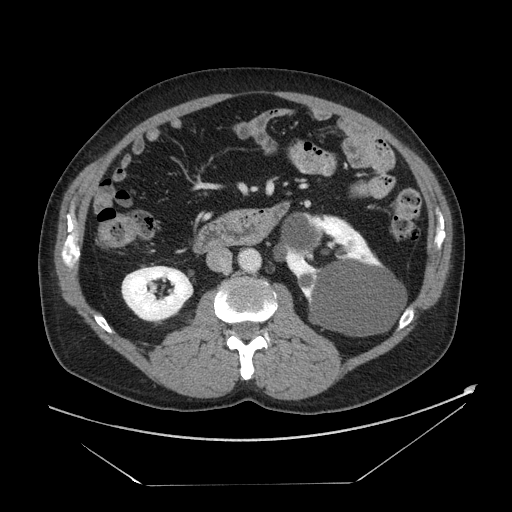

CT image, 512x512

Pancreas at (left=220, top=210, right=248, bottom=221).